Slice 102 of 155
FLAIR MRI.
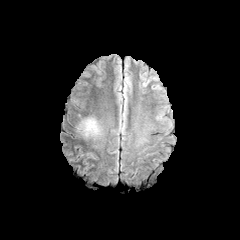
T1-weighted MR image.
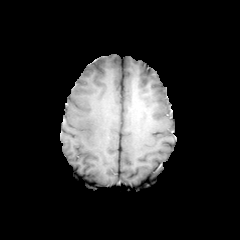
Post-contrast T1-weighted MR image.
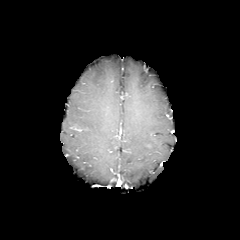
T2-weighted MRI.
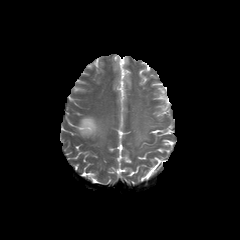
Edema: bounding box left=77, top=117, right=102, bottom=137.